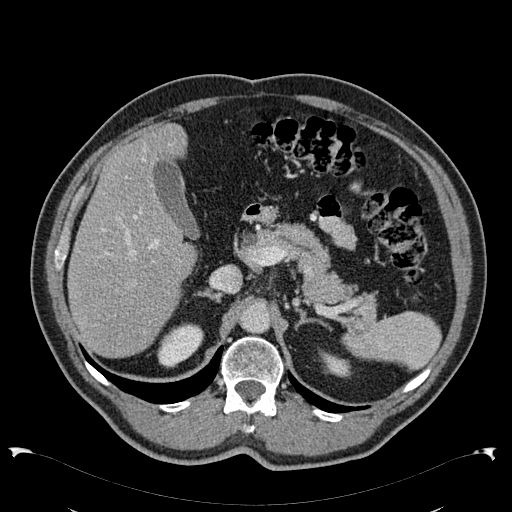 CT, 512x512 px
2 kidney regions are located at bbox=[321, 353, 350, 376]; bbox=[157, 324, 203, 366]. The liver is located at bbox=[67, 123, 197, 358].